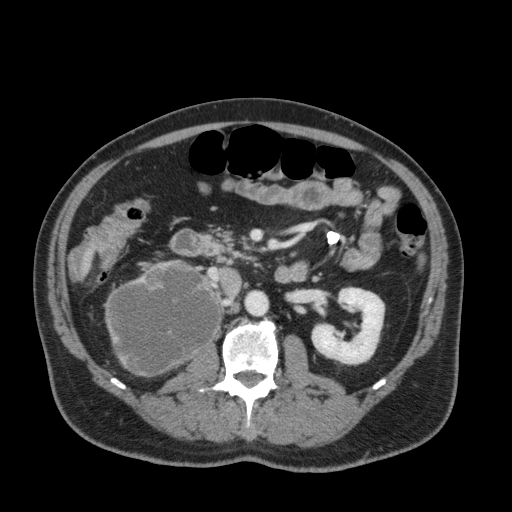 CT slice | 512x512 px
<segmentation>
  <liver>[82,251,93,277]</liver>
  <kidney>[312,288,383,363]</kidney>
</segmentation>